FLAIR magnetic resonance.
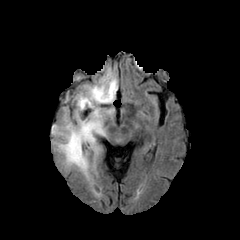
T1-weighted MRI.
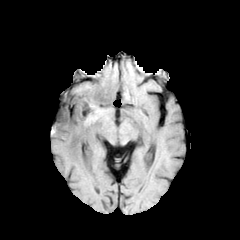
Post-contrast T1-weighted MR image.
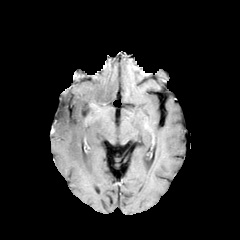
T2-weighted magnetic resonance.
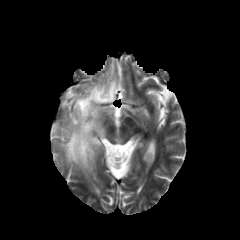
Brain
edema: 51 65 118 183